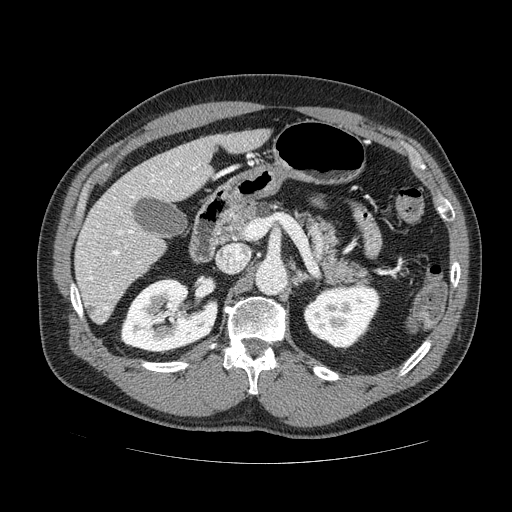

CT image.
Pancreas at (x1=218, y1=201, x2=283, y2=243), (x1=290, y1=209, x2=370, y2=286).